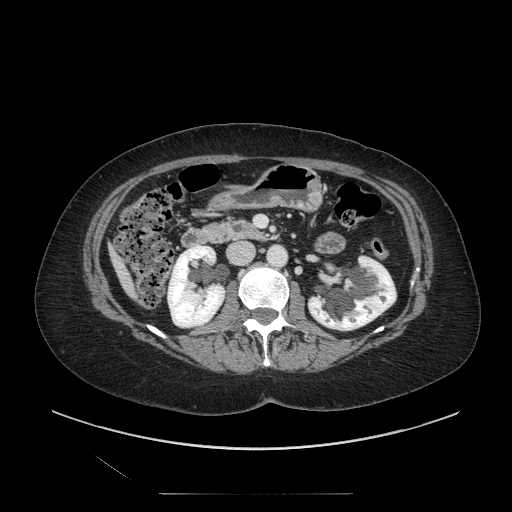

Abdomen | CT image | 512x512 px

Pancreas — 203 219 264 243.